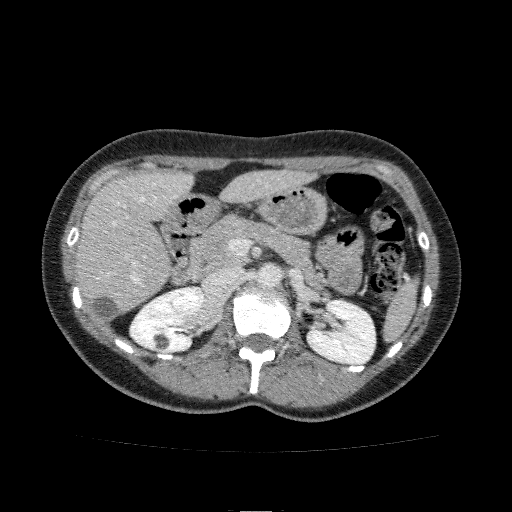

Liver | Image size 512x512 | CT image

2 kidney regions appear at bbox=[130, 287, 203, 352]; bbox=[307, 300, 375, 364]. 2 liver regions are located at bbox=[219, 170, 316, 202]; bbox=[75, 170, 193, 310].